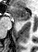 MR | Image size 38x52

<segmentation>
  <anterior_hippocampus>bbox=[9, 7, 29, 20]</anterior_hippocampus>
</segmentation>